FLAIR MRI.
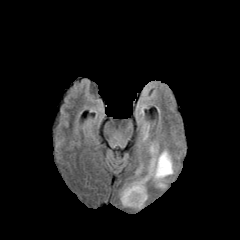
T1-weighted MR image.
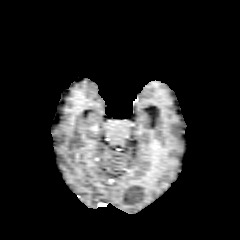
Post-contrast T1-weighted MRI.
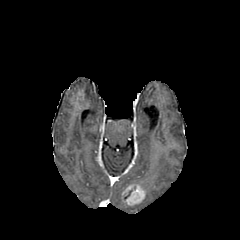
T2-weighted magnetic resonance.
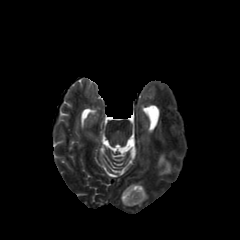
Brain
{"enhancing_tumor": ["<box>121,179,146,206</box>"], "edema": ["<box>155,152,172,179</box>"]}